Cardiac | Slice 36 of 109 | MR image
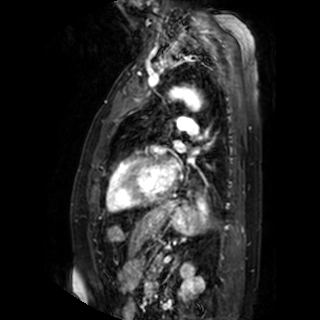
Segmented structures:
- left atrium: (164, 163, 177, 181), (175, 142, 184, 152)